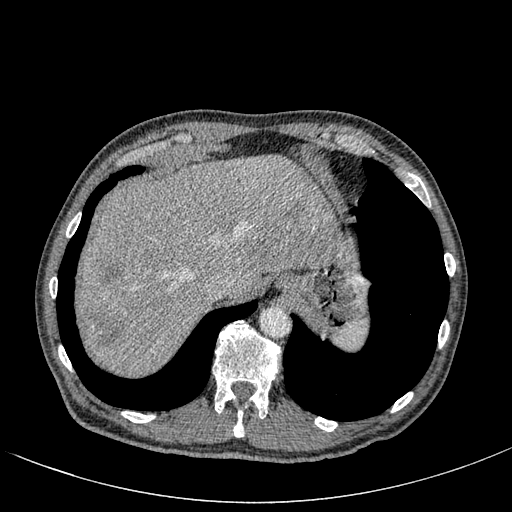 CT slice

5 liver lesion regions appear at [99, 263, 121, 285], [287, 202, 308, 222], [217, 168, 224, 176], [250, 247, 273, 263], [83, 304, 127, 347]. The liver is bounded by [79, 154, 351, 375].